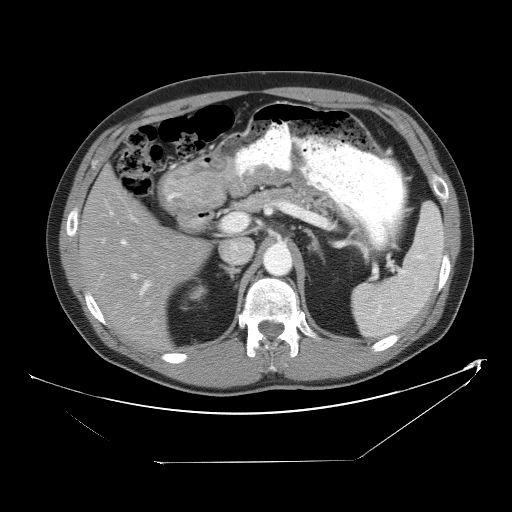

CT. Abdomen.

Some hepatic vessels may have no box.
Hepatic vessel — (x1=121, y1=239, x2=123, y2=242), (x1=145, y1=302, x2=149, y2=305), (x1=102, y1=238, x2=105, y2=242), (x1=145, y1=280, x2=148, y2=281), (x1=104, y1=199, x2=113, y2=214), (x1=128, y1=209, x2=131, y2=218), (x1=132, y1=273, x2=138, y2=278), (x1=152, y1=319, x2=155, y2=324), (x1=131, y1=317, x2=133, y2=319).